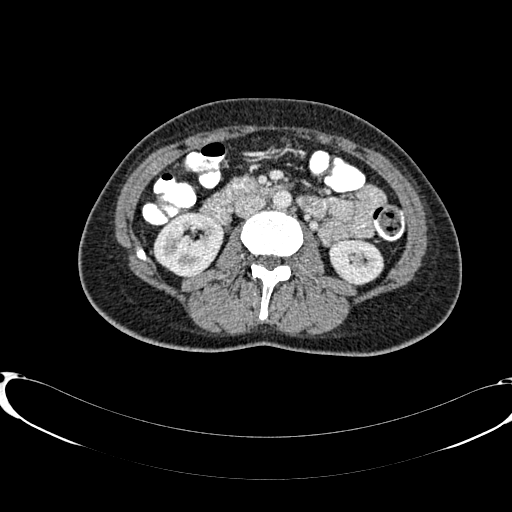 Computed tomography, Abdomen
Kidney: bounding box 330:241:382:283, 155:214:221:275.